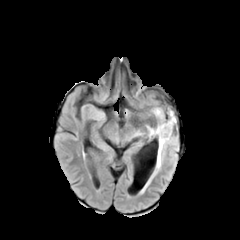
FLAIR MR image.
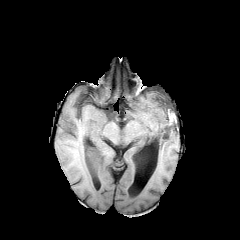
T1-weighted MR.
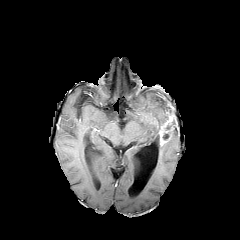
Post-contrast T1-weighted MR of the same slice.
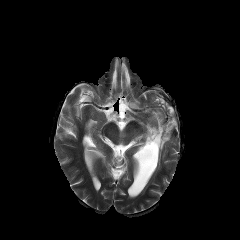
T2-weighted magnetic resonance of the same slice.
Head
Segmented structures:
• edema: box=[143, 105, 177, 190]
• non-enhancing tumor core: box=[163, 120, 175, 142]; box=[150, 132, 159, 147]
• enhancing tumor: box=[158, 116, 173, 146]